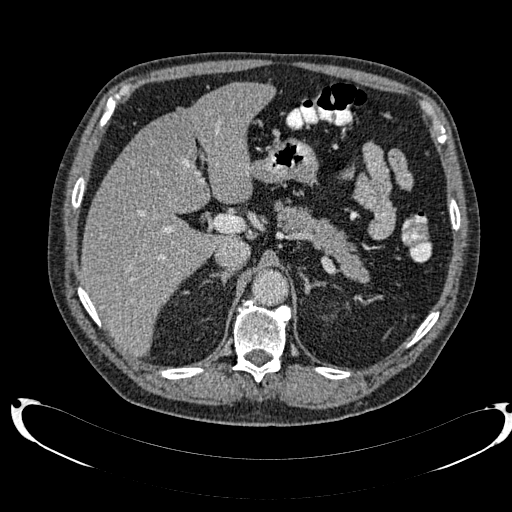

CT scan slice, Abdomen
liver: bbox=[81, 82, 274, 355] | liver lesion: bbox=[138, 114, 189, 171]